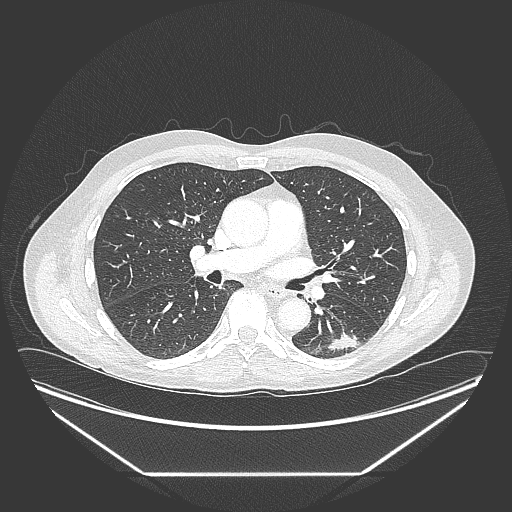
Chest, CT
Lung tumor — (325,326,364,353).